240x240 | Image width 240 mm | Brain
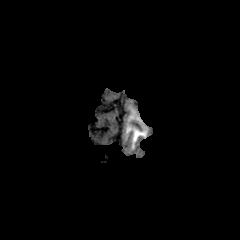
FLAIR MR image.
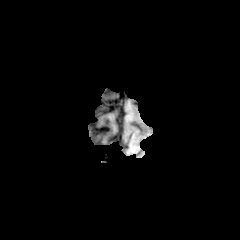
T1-weighted MR image of the same slice.
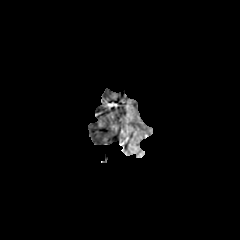
Post-contrast T1-weighted MR.
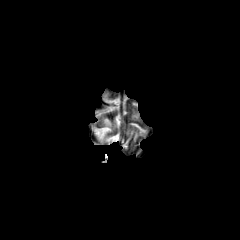
Same slice, T2-weighted magnetic resonance.
<segmentation>
  <edema>[x1=125, y1=105, x2=149, y2=149]</edema>
</segmentation>